Slice index 42, Brain, 240x240
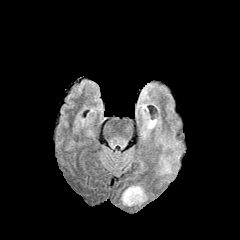
FLAIR MR image.
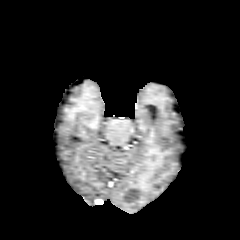
T1-weighted MR image of the same slice.
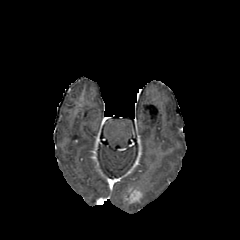
Post-contrast T1-weighted MR image.
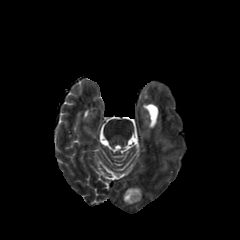
T2-weighted magnetic resonance of the same slice.
Enhancing tumor: bounding box bbox(122, 185, 144, 205).